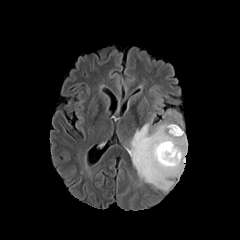
FLAIR MR.
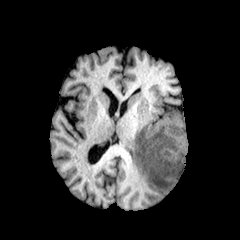
T1-weighted MR image of the same slice.
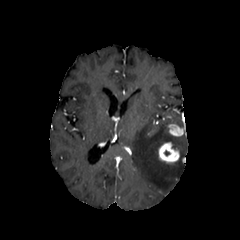
Post-contrast T1-weighted MR image.
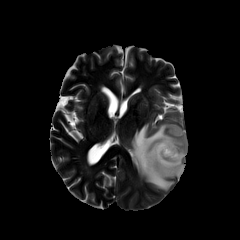
T2-weighted MR image.
Head
The edema is bounded by [130,121,187,190]. 2 enhancing tumor regions appear at [169,124,183,136], [159,142,179,162].